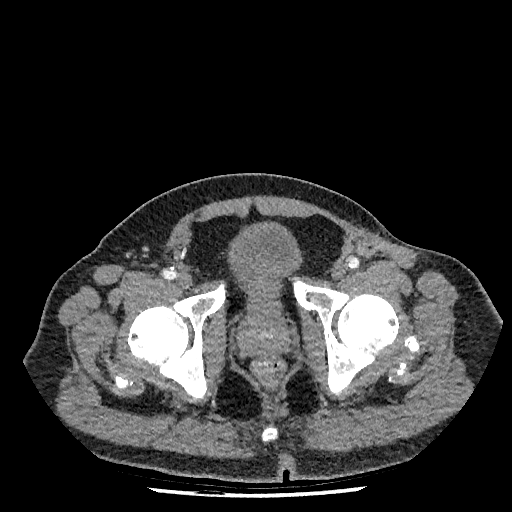 512x512 | CT

The urinary bladder lies within (left=226, top=225, right=302, bottom=319).